Image size 512x512, Liver, CT scan slice

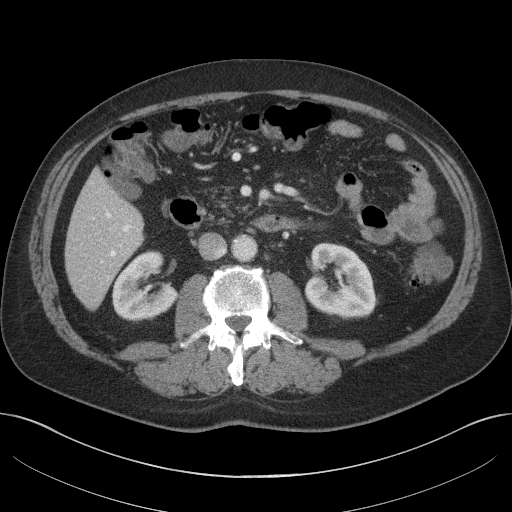
The liver is located at (64, 168, 145, 307). 2 kidney regions are located at (306, 244, 374, 315), (113, 253, 176, 318).